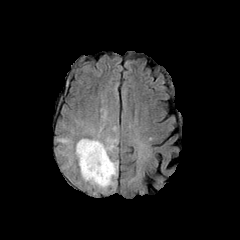
FLAIR MR.
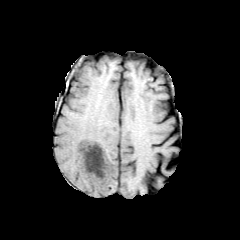
T1-weighted MR image.
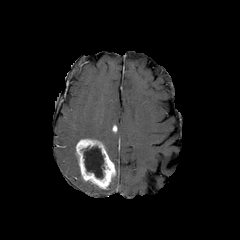
Post-contrast T1-weighted MRI of the same slice.
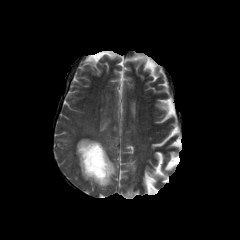
T2-weighted MRI of the same slice.
Brain
The enhancing tumor lies within bbox(75, 139, 116, 189). The non-enhancing tumor core is at bbox(83, 146, 105, 179). The edema is at bbox(54, 104, 119, 195).